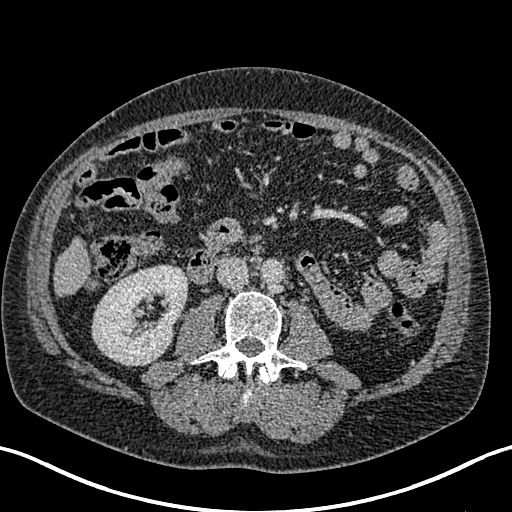 Computed tomography. {"kidney": ["(92, 266, 187, 365)"], "liver": ["(54, 238, 88, 296)"]}